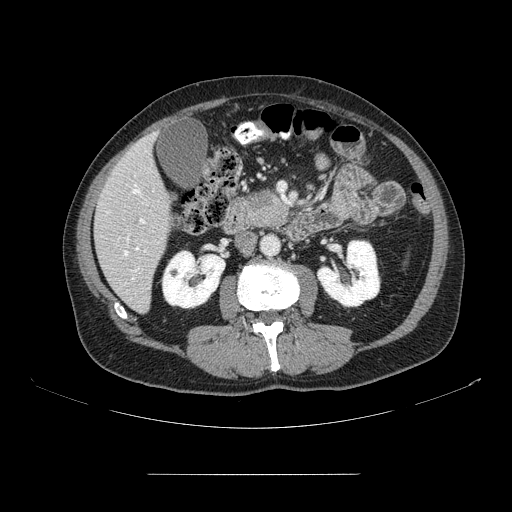

CT scan slice; Image size 512x512
{
  "pancreatic_tumor": [
    "bbox(249, 192, 272, 207)"
  ],
  "pancreas": [
    "bbox(239, 188, 291, 231)"
  ]
}